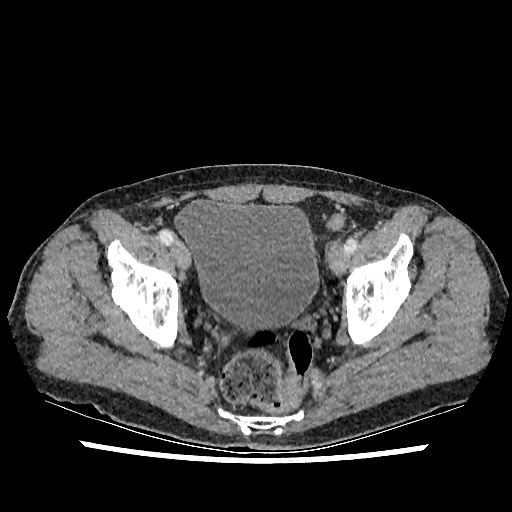
CT slice, 512x512 px
<segmentation>
  <urinary_bladder><bbox>175, 198, 318, 331</bbox></urinary_bladder>
</segmentation>